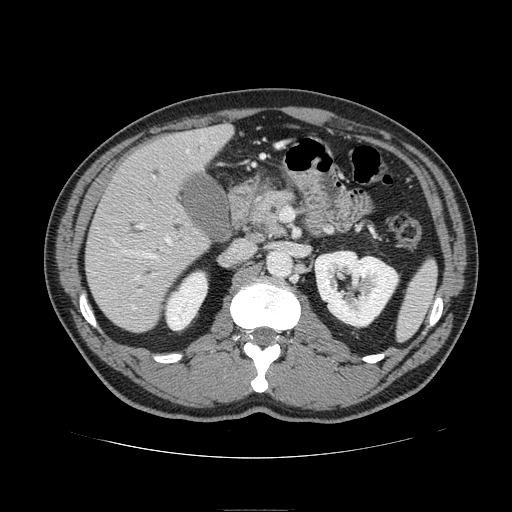
CT slice

pancreas: rect(250, 192, 293, 234)